Field of view 240x240 mm. Head.
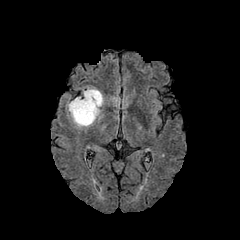
FLAIR MR.
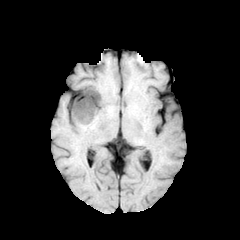
T1-weighted MR image.
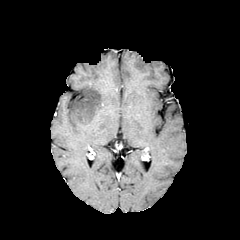
Same slice, post-contrast T1-weighted magnetic resonance.
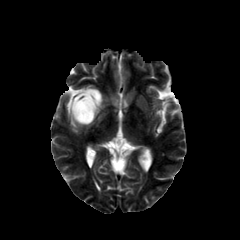
Same slice, T2-weighted magnetic resonance.
edema: region(67, 87, 103, 126)